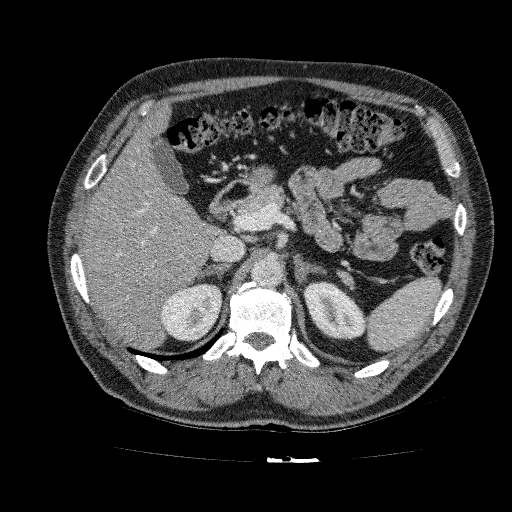
Abdomen, CT slice
2 kidney regions are located at (left=160, top=284, right=221, bottom=340), (left=304, top=283, right=365, bottom=337). The liver is bounded by (left=80, top=104, right=224, bottom=349).